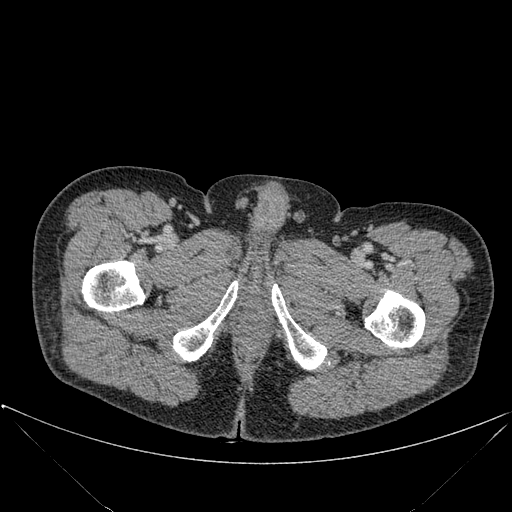 CT slice, 512x512 px
bone: x1=365 y1=290 x2=424 y2=348, x1=173 y1=281 x2=237 y2=361, x1=82 y1=261 x2=144 y2=312, x1=272 y1=284 x2=326 y2=369